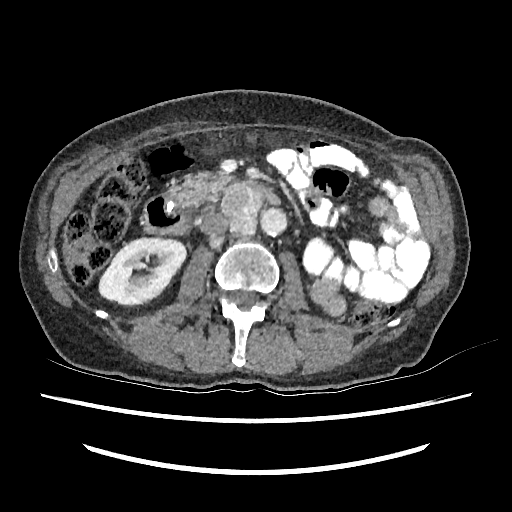

CT slice.

• kidney: box=[99, 238, 185, 304]